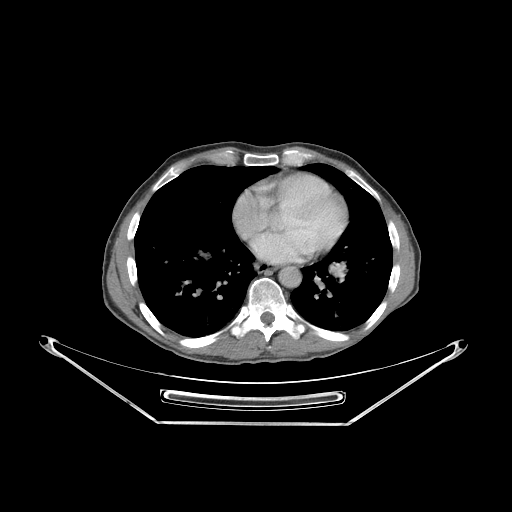

CT slice, Thorax
Lung at [290,164,392,330], [134,165,276,336].
Bone at [389,265,399,291], [230,278,304,340], [309,325,348,340], [153,168,177,189], [180,332,220,347], [128,213,139,239], [140,303,162,333], [244,154,278,165], [389,222,398,248], [366,303,386,328], [127,257,136,284], [360,183,377,196].